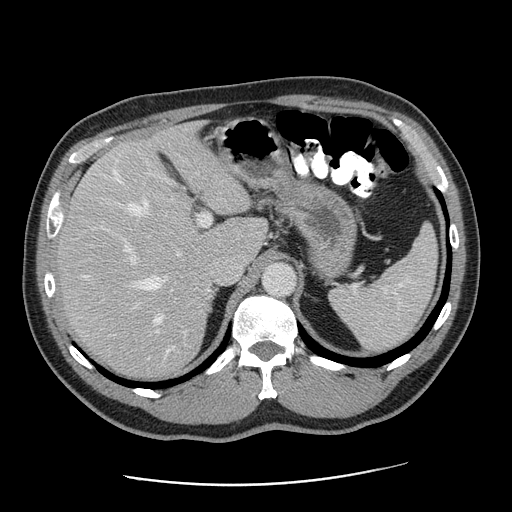
CT image

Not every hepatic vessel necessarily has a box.
The largest 15 hepatic vessel regions (of 18) are located at (202,253,247,283), (238,244,246,247), (84,275,90,277), (131,277,160,289), (177,252,181,255), (126,205,142,214), (157,328,159,332), (163,276,167,279), (114,170,119,179), (154,316,160,324), (198,212,211,226), (126,247,135,261), (218,244,224,246), (115,203,120,205), (144,199,148,206). The liver tumor lies within (166,181,185,197).